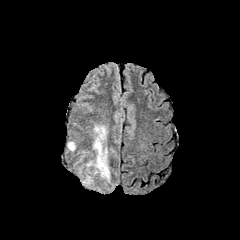
FLAIR magnetic resonance.
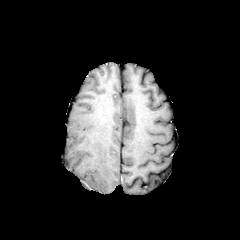
T1-weighted MR.
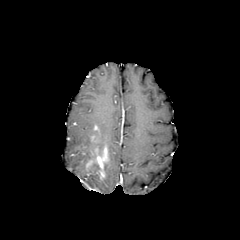
Post-contrast T1-weighted MR of the same slice.
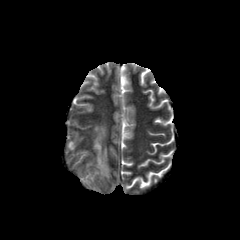
T2-weighted MR of the same slice.
Edema — (67, 141, 75, 151), (93, 125, 107, 155), (104, 161, 110, 182), (82, 174, 92, 185).
Enhancing tumor — (85, 161, 93, 169), (95, 146, 108, 178).